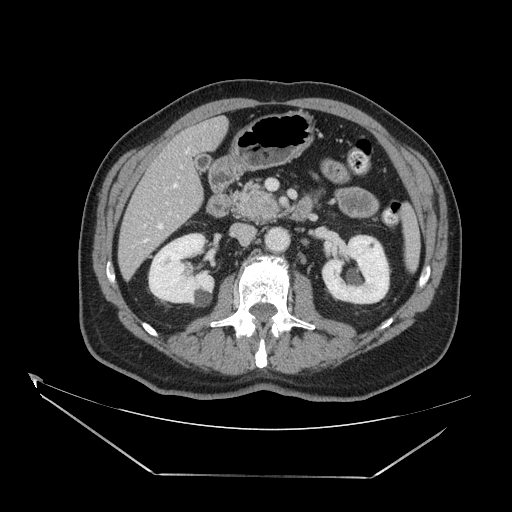
CT scan slice, Abdomen, 512x512
{
  "pancreas": [
    "bbox=[232, 182, 278, 221]"
  ],
  "pancreatic_tumor": [
    "bbox=[244, 194, 273, 215]"
  ]
}